FLAIR MR.
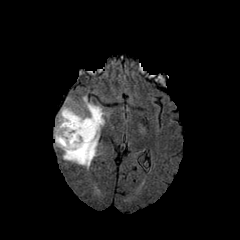
T1-weighted MR.
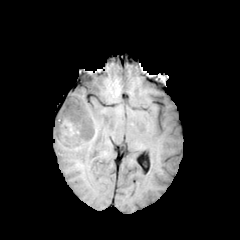
Post-contrast T1-weighted MR.
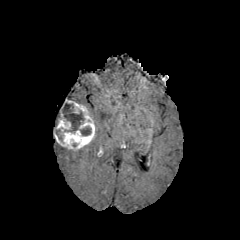
T2-weighted MR image.
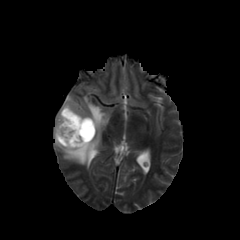
2 non-enhancing tumor core regions appear at left=54, top=129, right=64, bottom=142; left=60, top=103, right=91, bottom=136. The enhancing tumor is located at left=53, top=98, right=94, bottom=150. The edema is bounded by left=55, top=95, right=111, bottom=170.